Slice index 25, 35x51 px, MR, Medial temporal lobe

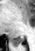
Posterior hippocampus: bounding box box(12, 36, 24, 42).